Image size 240x240. Field of view 240 mm wide, 1.00 mm slice spacing.
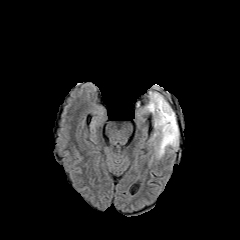
FLAIR MRI.
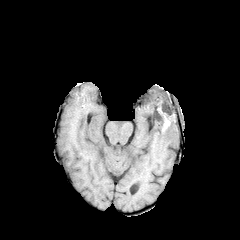
T1-weighted MRI of the same slice.
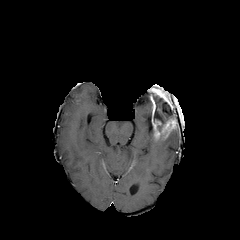
Post-contrast T1-weighted magnetic resonance.
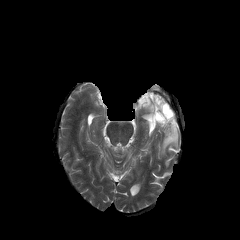
T2-weighted MR image.
{
  "non-enhancing_tumor_core": [
    "[151,96,174,131]",
    "[147,89,151,115]"
  ],
  "enhancing_tumor": [
    "[153,119,161,135]",
    "[162,112,177,137]",
    "[150,85,169,115]"
  ],
  "edema": [
    "[151,132,179,158]",
    "[143,99,149,114]"
  ]
}